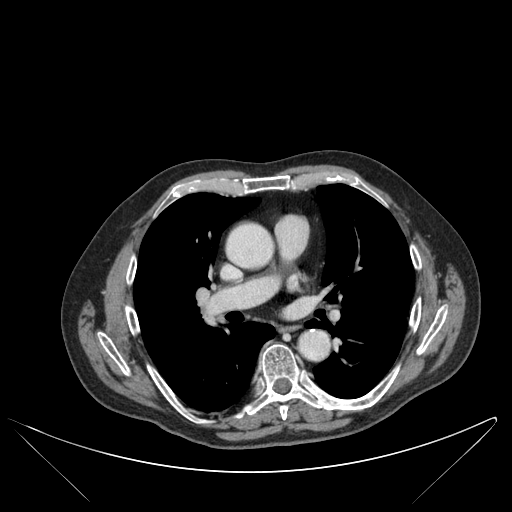

CT slice. Chest.
Annotated regions:
• lung: box(304, 184, 413, 398); box(133, 193, 275, 411)
• bone: box(353, 177, 376, 196); box(417, 306, 447, 354); box(147, 365, 207, 422); box(410, 298, 420, 330); box(98, 332, 129, 375); box(239, 175, 290, 193); box(410, 245, 421, 268); box(126, 256, 136, 283); box(125, 306, 139, 333); box(236, 344, 398, 419)